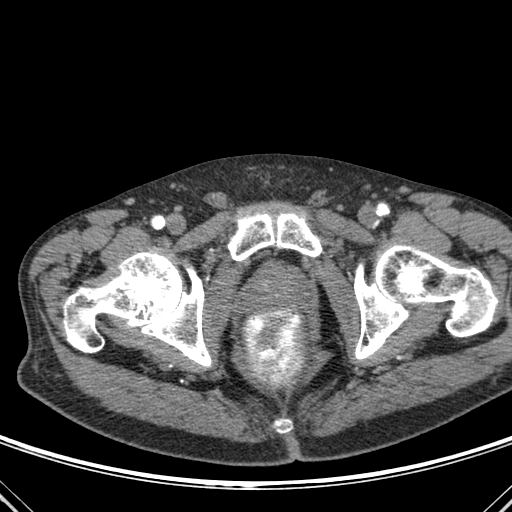
Computed tomography; 512x512 px
4 bone regions are located at l=354, t=245, r=497, b=359; l=275, t=419, r=291, b=432; l=228, t=212, r=321, b=260; l=63, t=249, r=211, b=367.